Liver, CT 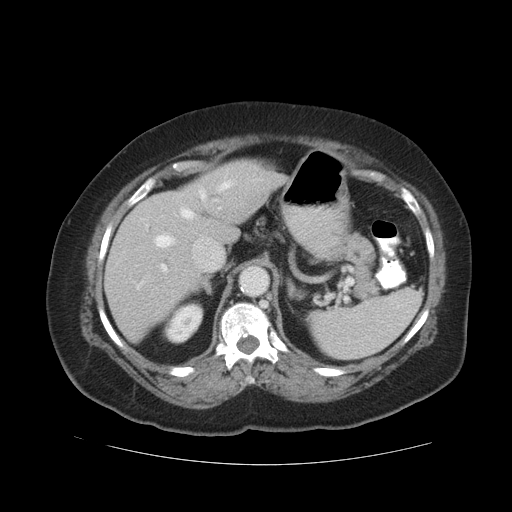 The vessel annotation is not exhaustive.
<segmentation>
  <hepatic_vessel>[161,264,166,270], [193,237,222,269], [199,188,205,200], [221,182,229,189], [181,210,193,218], [156,236,173,246]</hepatic_vessel>
</segmentation>